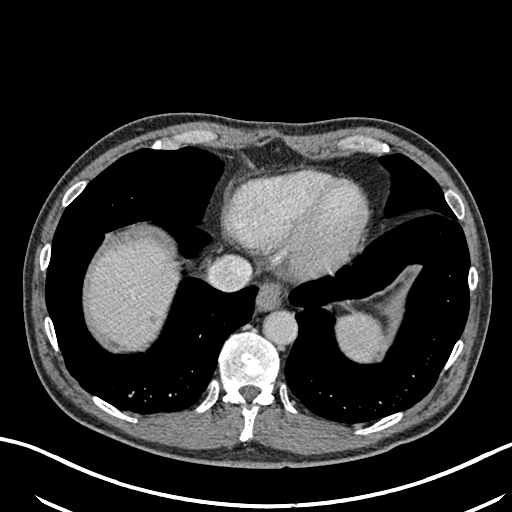

CT scan slice.
{"liver": ["(x1=88, y1=240, x2=174, y2=342)"]}